MRI.
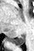 The posterior hippocampus lies within bbox(9, 35, 24, 46).